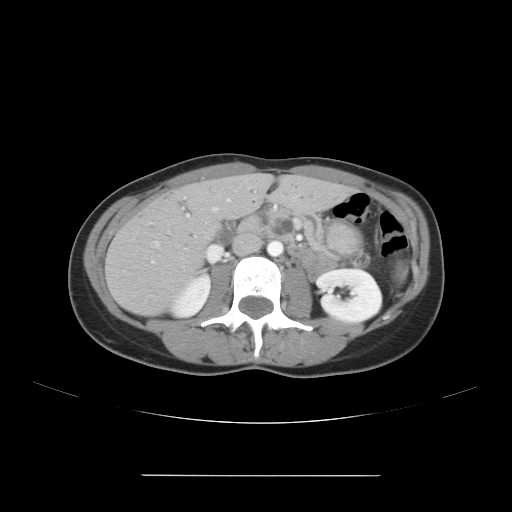 CT | Image size 512x512 | Abdomen
The pancreas lies within [x1=264, y1=207, x2=325, y2=253]. The pancreatic tumor is bounded by [x1=270, y1=217, x2=293, y2=236].